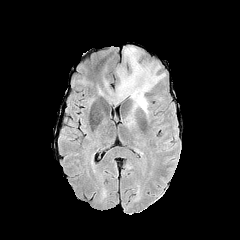
FLAIR MR.
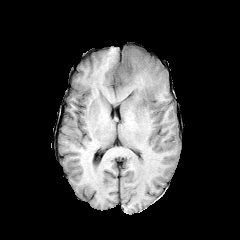
Same slice, T1-weighted MR image.
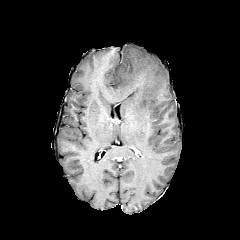
Post-contrast T1-weighted magnetic resonance.
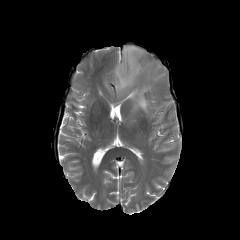
T2-weighted MR.
240x240 px
<segmentation>
  <edema>113,47,165,115</edema>
</segmentation>